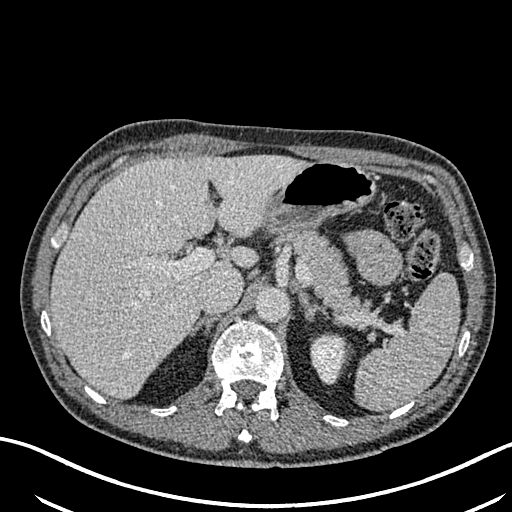
CT image; Liver
<segmentation>
  <kidney>bbox(312, 337, 343, 380)</kidney>
  <liver_lesion>bbox(204, 197, 213, 209); bbox(149, 288, 157, 301)</liver_lesion>
  <liver>bbox(51, 155, 306, 397)</liver>
</segmentation>